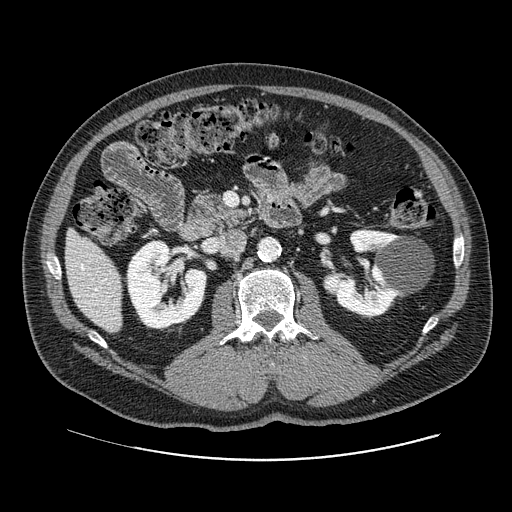
Abdomen, CT image, 512x512

The pancreas lies within bbox=[190, 192, 242, 232].